240x240, Head
FLAIR MRI.
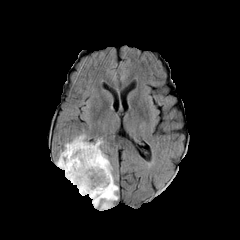
T1-weighted MR.
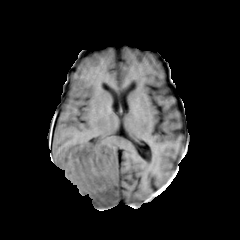
Post-contrast T1-weighted MR image.
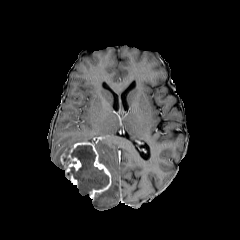
T2-weighted MRI.
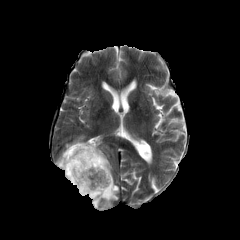
5 edema regions are located at (77, 158, 107, 195), (74, 146, 91, 153), (56, 156, 64, 169), (92, 139, 118, 209), (60, 135, 93, 155). The non-enhancing tumor core lies within (70, 145, 95, 179). 2 enhancing tumor regions appear at (70, 173, 77, 185), (64, 142, 111, 198).